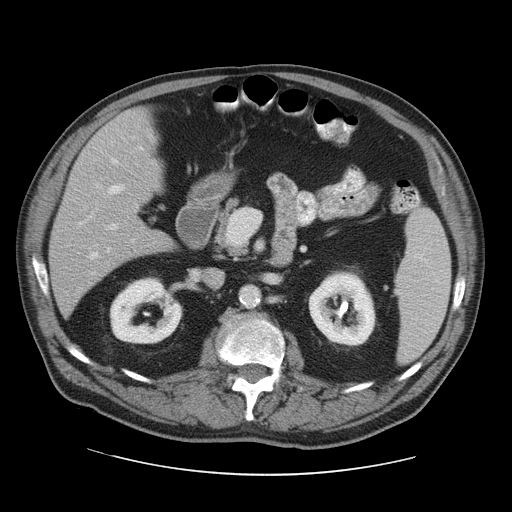

CT | 512x512 px
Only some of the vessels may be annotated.
Findings:
* hepatic vessel: left=113, top=224, right=116, bottom=228; left=107, top=248, right=109, bottom=251; left=90, top=252, right=96, bottom=258; left=109, top=185, right=123, bottom=193; left=112, top=158, right=116, bottom=162